CT 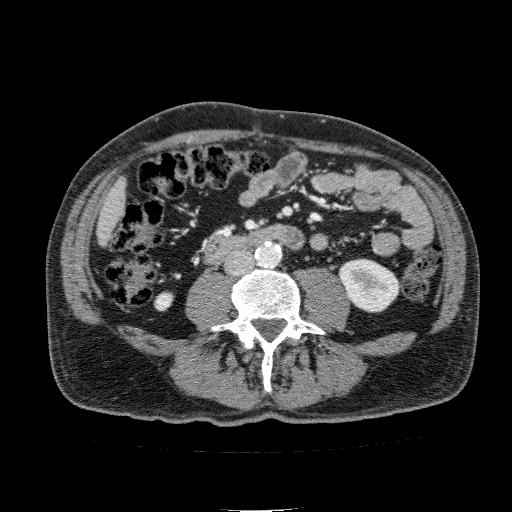
Kidney at (left=340, top=260, right=398, bottom=310), (left=155, top=294, right=171, bottom=310).
Liver at (left=97, top=175, right=126, bottom=247).